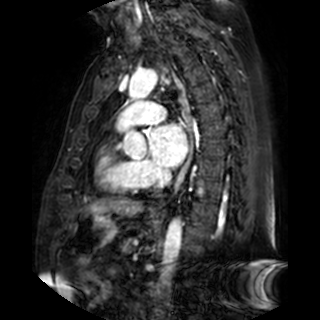
Cardiac | MRI

The left atrium appears at bbox=[150, 124, 186, 166].